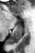

Hippocampus. 35x53. MR. Segmented structures:
* posterior hippocampus: [7, 25, 21, 45]